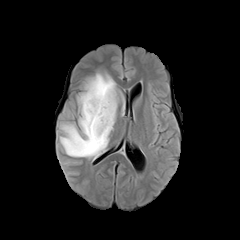
FLAIR magnetic resonance.
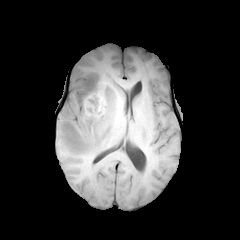
T1-weighted MR image.
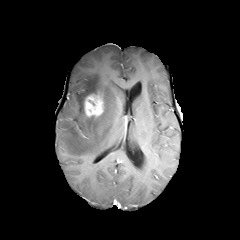
Same slice, post-contrast T1-weighted MR image.
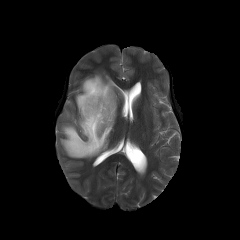
T2-weighted MR image.
240x240.
{"non-enhancing_tumor_core": ["87, 96, 101, 106"], "edema": ["59, 73, 118, 160", "62, 109, 73, 118"], "enhancing_tumor": ["85, 99, 102, 115"]}